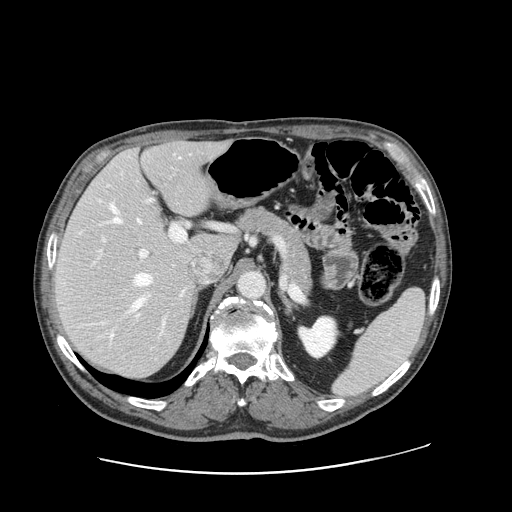

Image size 512x512, Computed tomography, Liver
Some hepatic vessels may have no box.
Findings:
* hepatic vessel: [135,314,138,316], [110,204,117,213], [112,217,120,222], [162,320,164,325], [147,199,151,201], [140,249,147,257], [135,273,151,285], [131,298,143,310], [110,333,113,337], [138,219,140,223]